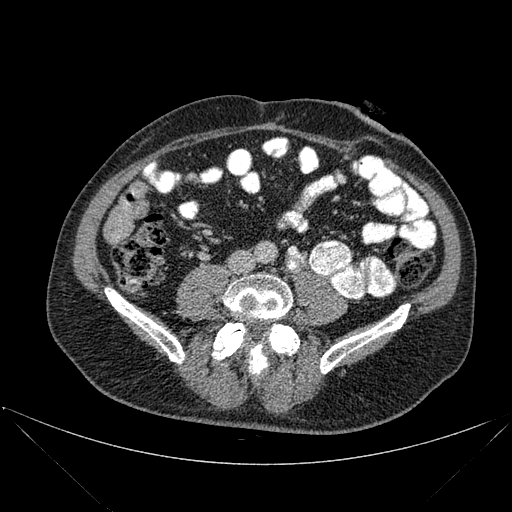

512x512 px; CT scan slice

Bone = <box>105,288,184,363</box>, <box>249,344,267,376</box>, <box>268,324,299,355</box>, <box>320,304,409,373</box>, <box>223,275,292,318</box>, <box>212,323,244,359</box>.